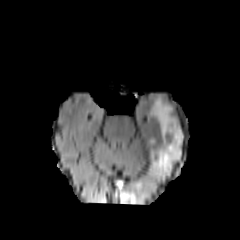
FLAIR magnetic resonance.
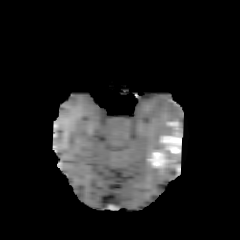
T1-weighted MRI.
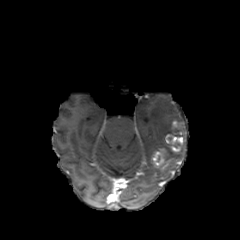
Same slice, post-contrast T1-weighted MR image.
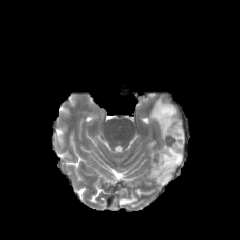
T2-weighted MR of the same slice.
Head
Findings:
• edema: <box>149,97,181,185</box>, <box>120,198,136,203</box>
• enhancing tumor: <box>151,149,172,166</box>, <box>165,134,183,151</box>
• non-enhancing tumor core: <box>156,160,175,167</box>, <box>166,126,181,136</box>